FLAIR MR.
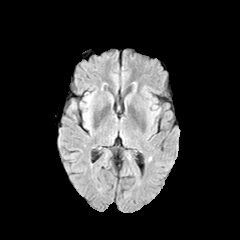
T1-weighted MR image.
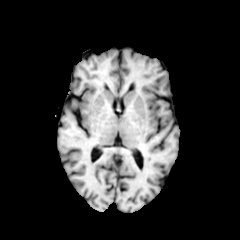
Post-contrast T1-weighted MRI.
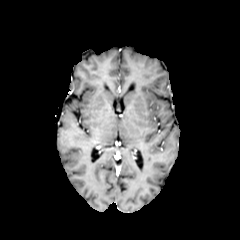
T2-weighted MR image.
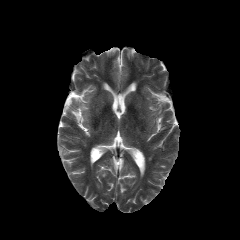
Head
The edema appears at l=150, t=108, r=159, b=118.